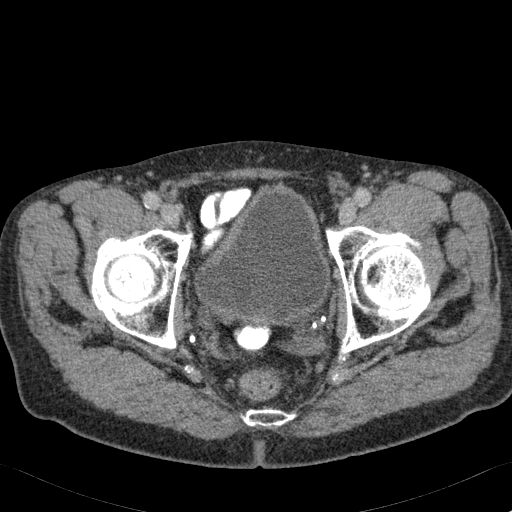

CT image, Pelvis
{"urinary_bladder": ["left=195, top=188, right=332, bottom=319"]}